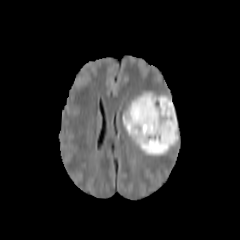
FLAIR MR image.
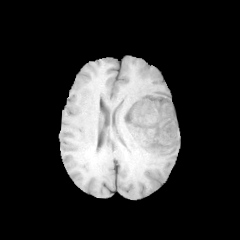
T1-weighted MR.
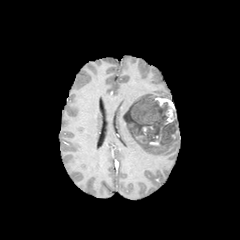
Post-contrast T1-weighted MR of the same slice.
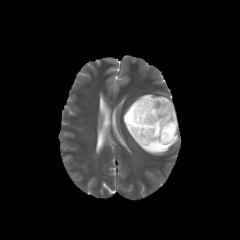
Same slice, T2-weighted magnetic resonance.
Non-enhancing tumor core — (x1=124, y1=98, x2=178, y2=144).
Enhancing tumor — (x1=154, y1=96, x2=176, y2=124), (x1=141, y1=125, x2=153, y2=135), (x1=137, y1=132, x2=161, y2=145).
Edema — (x1=137, y1=131, x2=178, y2=155), (x1=123, y1=115, x2=135, y2=140), (x1=124, y1=91, x2=155, y2=114).